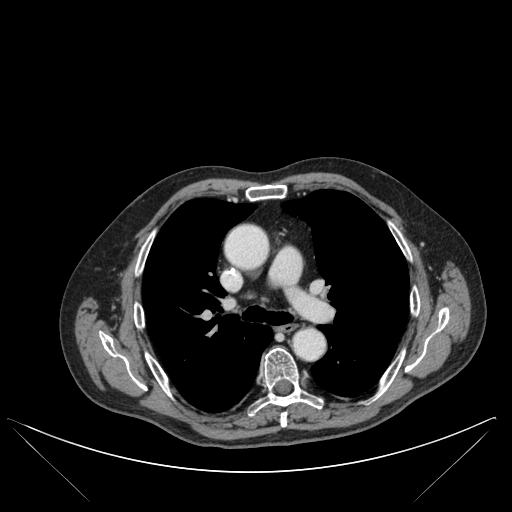 Thorax, 512x512, Computed tomography
Bone at x1=280, y1=412, x2=286, y2=426; x1=134, y1=303, x2=144, y2=327; x1=391, y1=224, x2=409, y2=256; x1=375, y1=350, x2=404, y2=398; x1=405, y1=308, x2=449, y2=371; x1=136, y1=233, x2=153, y2=274; x1=100, y1=333, x2=146, y2=390; x1=410, y1=287, x2=420, y2=315; x1=145, y1=353, x2=171, y2=396; x1=246, y1=185, x2=286, y2=200; x1=250, y1=348, x2=322, y2=415.
Lung at x1=142, y1=198, x2=292, y2=412; x1=282, y1=189, x2=408, y2=396.